FLAIR MR image.
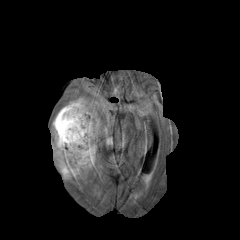
T1-weighted MRI.
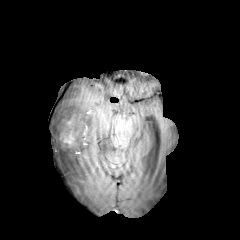
Post-contrast T1-weighted MR.
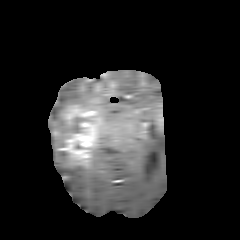
T2-weighted magnetic resonance.
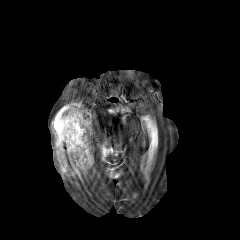
240x240 px | Brain
Edema = (left=51, top=133, right=96, bottom=180), (left=106, top=137, right=112, bottom=145), (left=50, top=98, right=101, bottom=132).
Enhancing tumor = (left=52, top=104, right=99, bottom=163).
Non-enhancing tumor core = (left=52, top=107, right=66, bottom=132), (left=54, top=137, right=67, bottom=163).